FLAIR magnetic resonance.
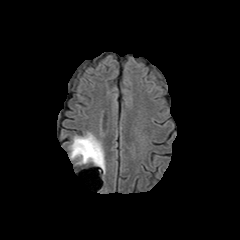
T1-weighted magnetic resonance.
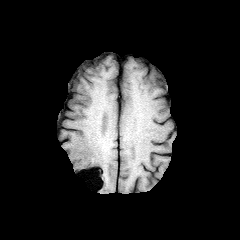
Post-contrast T1-weighted MRI.
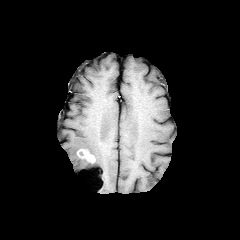
T2-weighted magnetic resonance.
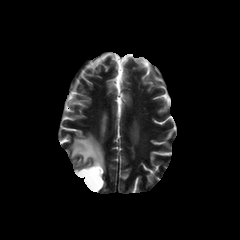
240x240 px.
Findings:
- non-enhancing tumor core: [86, 156, 103, 175]
- enhancing tumor: [77, 149, 95, 162]
- edema: [69, 132, 106, 174]